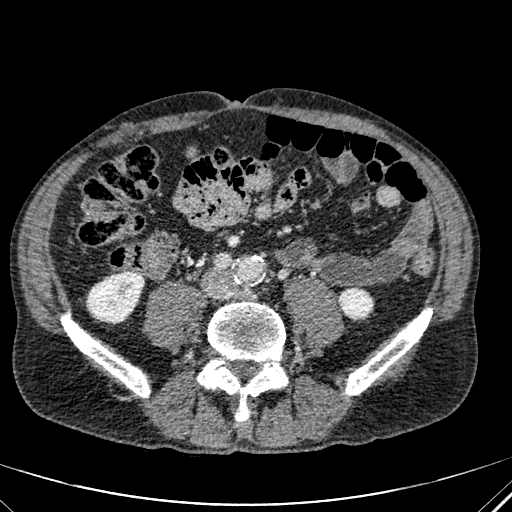

Abdomen, CT image, Image size 512x512

Kidney — 87:272:143:322, 340:289:372:318.